Brain | Slice 133/155 | Image width 240 mm
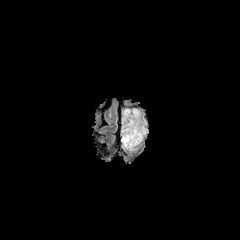
FLAIR MR.
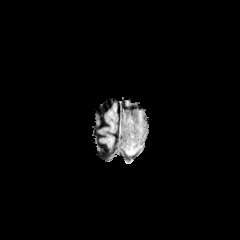
Same slice, T1-weighted MRI.
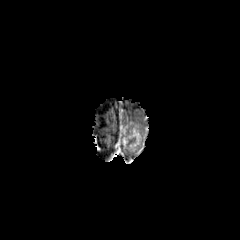
Post-contrast T1-weighted MRI.
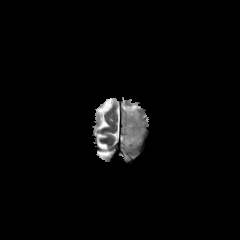
T2-weighted MRI.
Annotated regions:
- non-enhancing tumor core: (122, 124, 134, 138)
- enhancing tumor: (121, 125, 141, 151)
- edema: (122, 107, 146, 136)